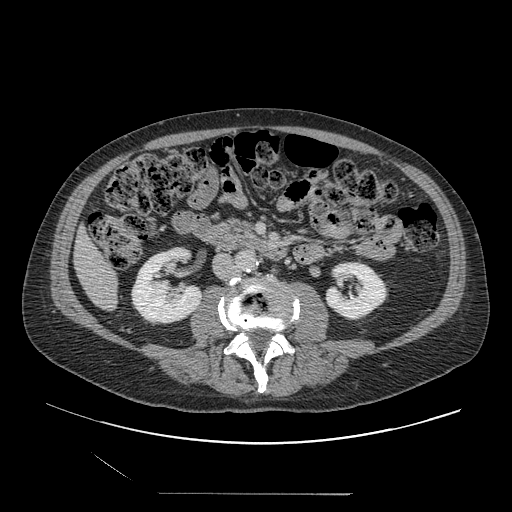

512x512 | CT image
<segmentation>
  <pancreas>212, 217, 260, 248</pancreas>
</segmentation>